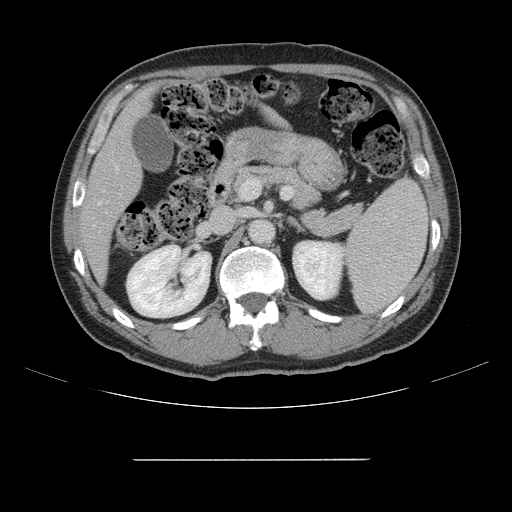

Computed tomography.

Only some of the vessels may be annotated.
Hepatic vessel: (left=98, top=201, right=100, bottom=204), (left=115, top=166, right=118, bottom=170).